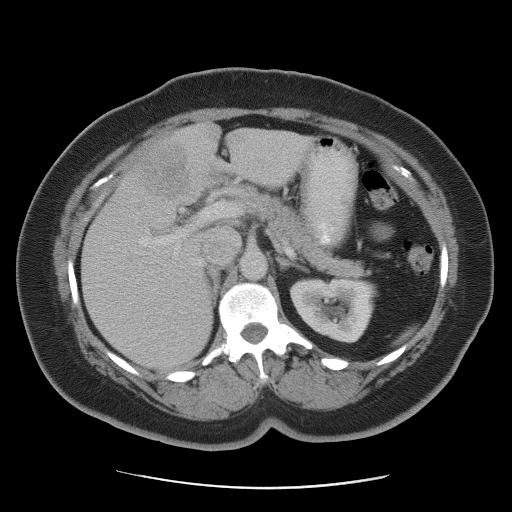

Computed tomography. Liver. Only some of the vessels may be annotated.
2 hepatic vessel regions are bounded by (left=198, top=203, right=238, bottom=222), (left=139, top=231, right=186, bottom=246). The liver tumor lies within (left=141, top=144, right=185, bottom=198).